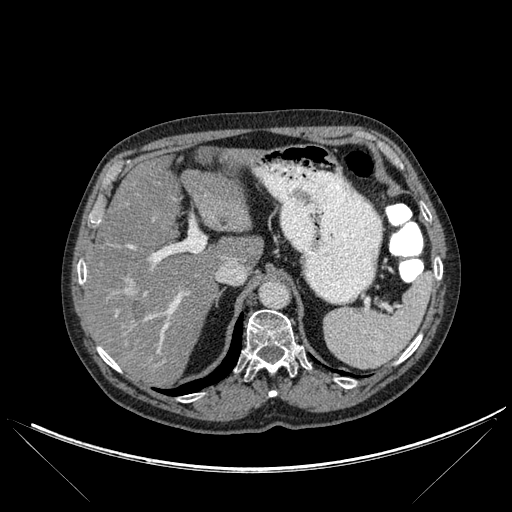 Liver, CT slice
liver:
  - <bbox>85, 157, 263, 387</bbox>
  - <bbox>182, 148, 260, 232</bbox>
liver_lesion:
  - <bbox>199, 148, 207, 162</bbox>
  - <bbox>133, 301, 144, 322</bbox>
lung:
  - <bbox>158, 315, 242, 395</bbox>
bone:
  - <bbox>334, 377, 356, 388</bbox>
  - <bbox>434, 257, 442, 279</bbox>
  - <bbox>178, 393, 201, 402</bbox>
  - <bbox>398, 335, 421, 362</bbox>
  - <bbox>97, 347, 120, 371</bbox>
  - <bbox>421, 203, 431, 220</bbox>
  - <bbox>235, 310, 310, 374</bbox>
  - <bbox>77, 260, 86, 283</bbox>